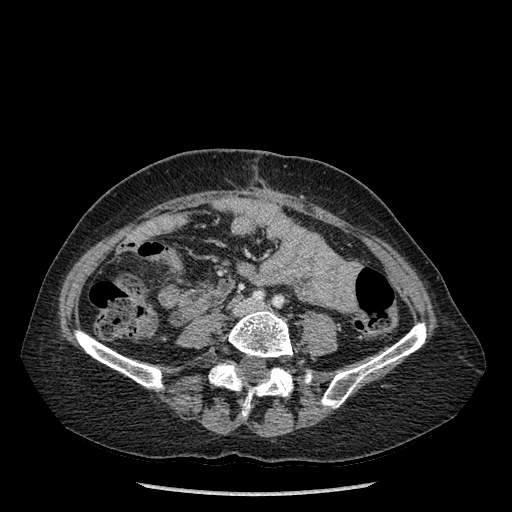 CT image.

6 bone regions are located at (left=321, top=323, right=426, bottom=408), (left=228, top=309, right=292, bottom=357), (left=242, top=368, right=292, bottom=416), (left=209, top=362, right=242, bottom=390), (left=305, top=370, right=311, bottom=383), (left=75, top=330, right=163, bottom=390).